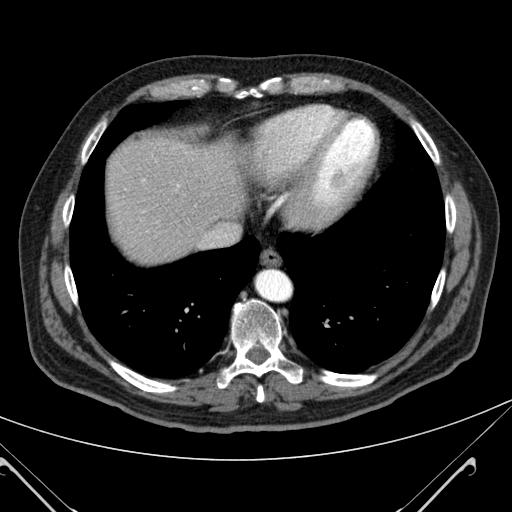 Computed tomography. 512x512 px. The liver is at region(104, 136, 251, 265).